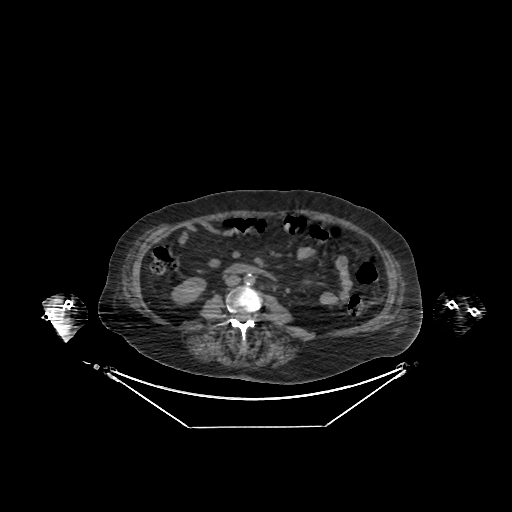

CT image; Abdomen; 512x512
Kidney: [x1=171, y1=277, x2=206, y2=304].